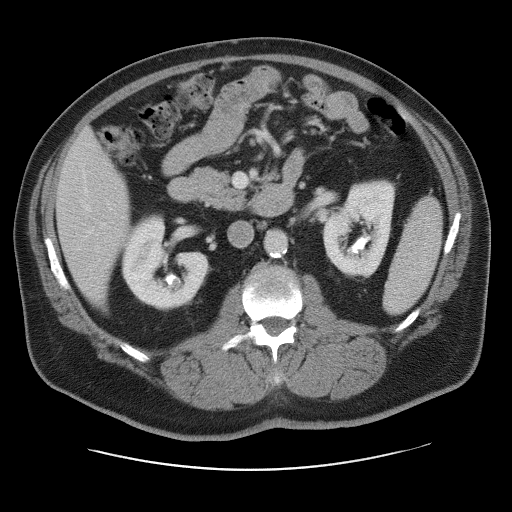 CT image
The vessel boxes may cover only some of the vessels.
hepatic_vessel:
  - left=88, top=230, right=90, bottom=232
  - left=83, top=205, right=89, bottom=209
  - left=234, top=174, right=246, bottom=186